Abdomen; CT; Image width 442 mm
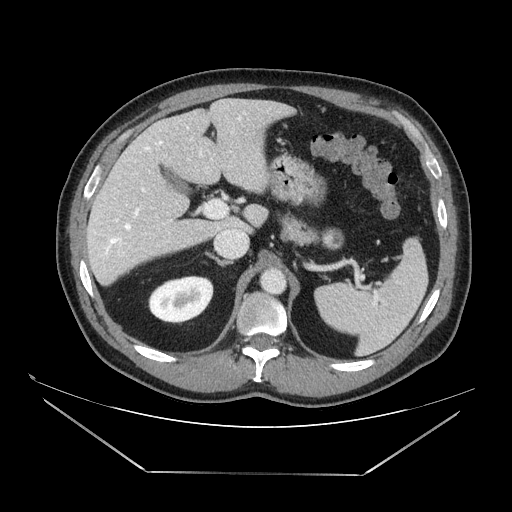 The pancreas appears at l=279, t=212, r=337, b=250. The pancreatic tumor is located at l=323, t=228, r=343, b=248.